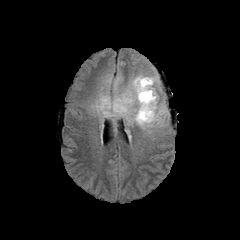
FLAIR MRI.
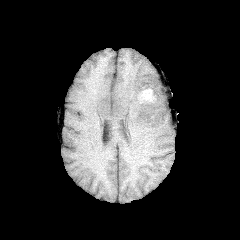
T1-weighted MR image.
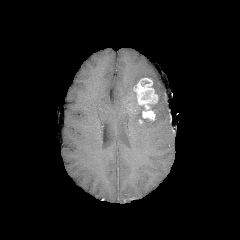
Post-contrast T1-weighted MR.
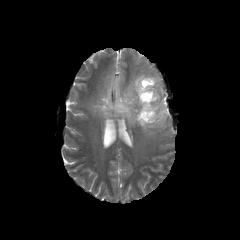
Same slice, T2-weighted MRI.
non-enhancing tumor core: <bbox>143, 96, 163, 122</bbox>, <bbox>142, 76, 157, 93</bbox>, <bbox>124, 92, 143, 123</bbox> | edema: <bbox>90, 68, 170, 135</bbox> | enhancing tumor: <bbox>133, 77, 158, 123</bbox>